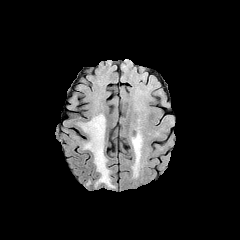
FLAIR magnetic resonance.
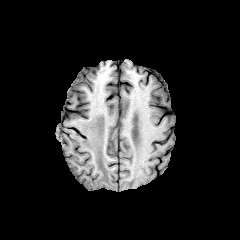
T1-weighted magnetic resonance of the same slice.
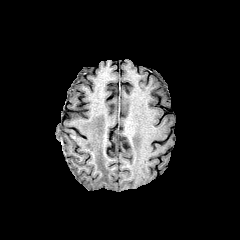
Post-contrast T1-weighted magnetic resonance.
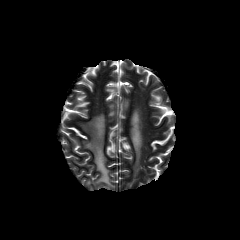
T2-weighted MR image.
Head, 240x240 px
edema:
  - left=81, top=113, right=114, bottom=187
  - left=134, top=147, right=139, bottom=163